FLAIR MR.
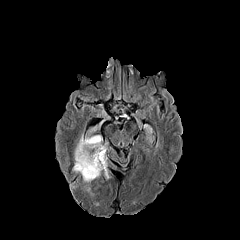
T1-weighted MR image.
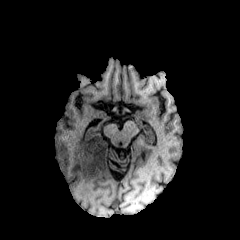
Post-contrast T1-weighted MR image.
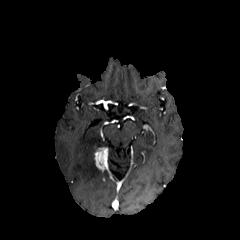
T2-weighted MRI.
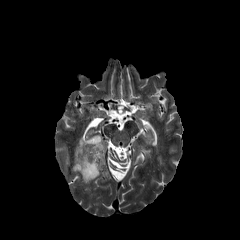
Head. 240x240 px.
<segmentation>
  <enhancing_tumor>l=94, t=147, r=106, b=172</enhancing_tumor>
  <edema>l=73, t=135, r=100, b=181</edema>
</segmentation>